FLAIR magnetic resonance.
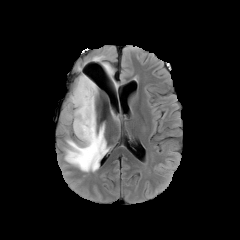
T1-weighted magnetic resonance.
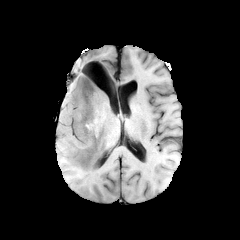
Post-contrast T1-weighted MR.
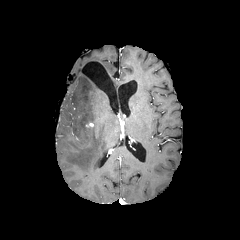
T2-weighted MR.
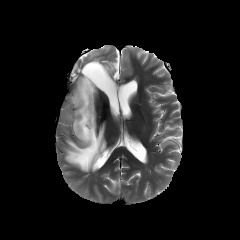
Head, 240x240
Edema — 65 74 109 171, 94 56 114 78.